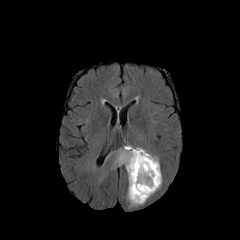
FLAIR magnetic resonance.
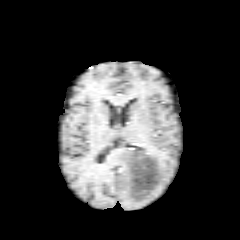
T1-weighted MRI.
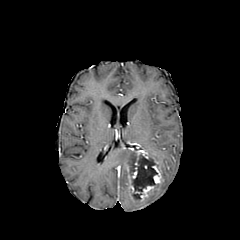
Post-contrast T1-weighted MR image.
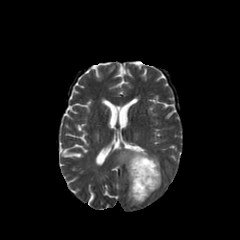
Same slice, T2-weighted MR image.
Head, 240x240 px
Edema = [127,147,162,206], [115,146,135,165].
Non-enhancing tumor core = [125,151,157,202].
Enhancing tumor = [140,185,155,200], [132,149,148,178], [152,162,160,184].